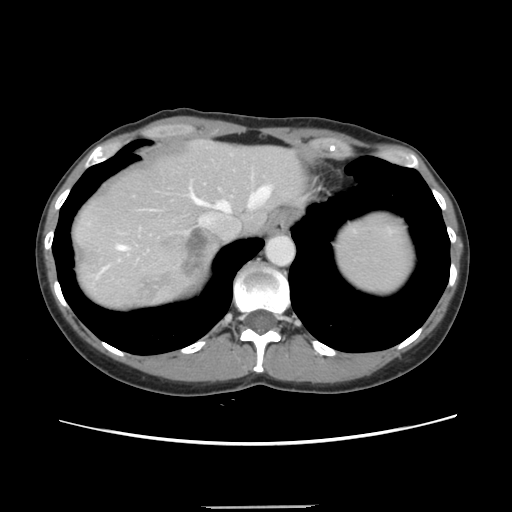 Computed tomography | Abdomen
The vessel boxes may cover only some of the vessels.
liver_tumor:
  - region(188, 230, 206, 250)
hepatic_vessel:
  - region(248, 185, 269, 207)
  - region(98, 266, 106, 275)
  - region(199, 217, 203, 224)
  - region(139, 209, 157, 210)
  - region(185, 180, 229, 212)
  - region(117, 259, 118, 261)
  - region(116, 245, 126, 250)